Medial temporal lobe | Image size 35x50 | MR image | Image width 35 mm

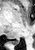 Segmented structures:
* posterior hippocampus: box(15, 41, 19, 44)